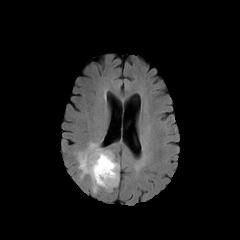
FLAIR MR image.
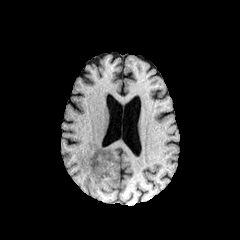
T1-weighted magnetic resonance.
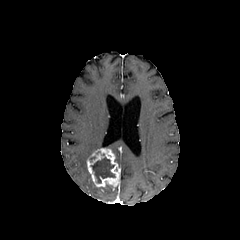
Post-contrast T1-weighted MR.
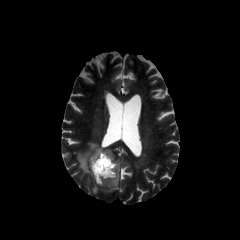
Same slice, T2-weighted MRI.
Enhancing tumor — region(86, 148, 120, 188).
Edema — region(73, 142, 99, 178).
Non-enhancing tumor core — region(91, 156, 115, 184).